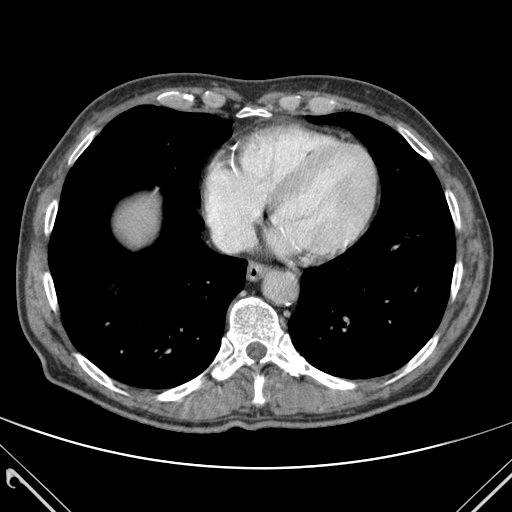
CT scan slice
The liver is at (left=119, top=204, right=153, bottom=241). 12 bone regions appear at (left=237, top=108, right=270, bottom=116), (left=446, top=192, right=459, bottom=227), (left=44, top=271, right=56, bottom=310), (left=158, top=374, right=202, bottom=400), (left=401, top=337, right=437, bottom=375), (left=254, top=376, right=264, bottom=403), (left=400, top=129, right=432, bottom=159), (left=45, top=199, right=56, bottom=233), (left=76, top=355, right=117, bottom=390), (left=451, top=263, right=462, bottom=296), (left=212, top=297, right=354, bottom=389), (left=69, top=132, right=94, bottom=161). 2 lung regions appear at (left=48, top=105, right=246, bottom=388), (left=288, top=112, right=455, bottom=378).